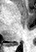 MRI | Medial temporal lobe

Posterior hippocampus at 14 43 19 45.